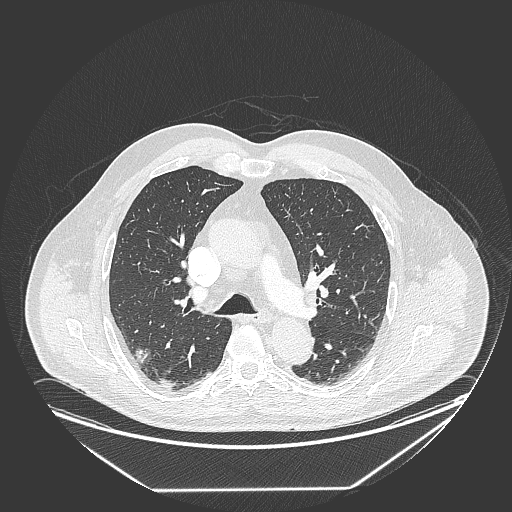
Image size 512x512, CT scan slice
Annotated regions:
* lung tumor: left=132, top=348, right=151, bottom=368